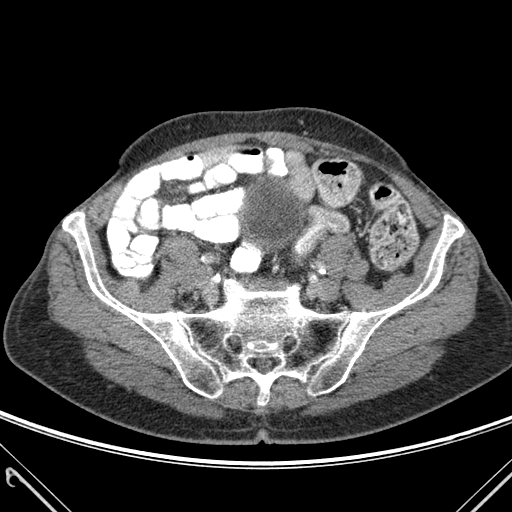

CT slice. 512x512.
Bone: bounding box rect(62, 212, 464, 405).